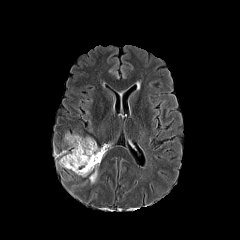
FLAIR MRI.
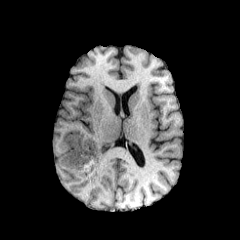
T1-weighted MR.
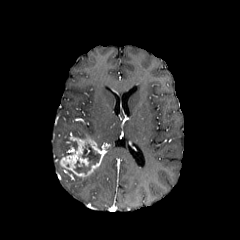
Same slice, post-contrast T1-weighted magnetic resonance.
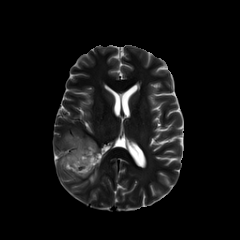
T2-weighted MR image.
Head, 240x240
Segmented structures:
- edema: [x1=89, y1=168, x2=97, y2=183]
- enhancing tumor: [x1=60, y1=135, x2=105, y2=177]
- non-enhancing tumor core: [x1=66, y1=134, x2=77, y2=150], [x1=73, y1=143, x2=100, y2=174]